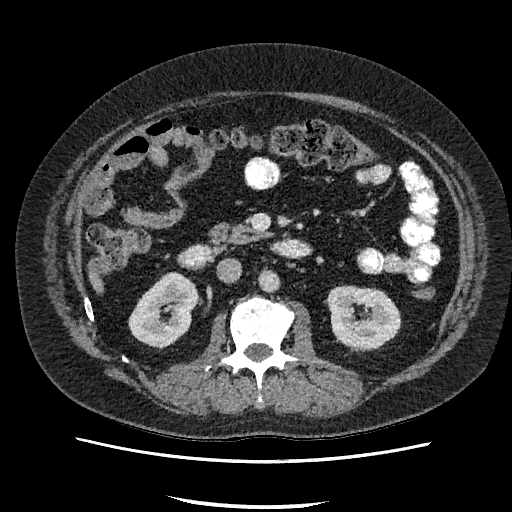

512x512 px, CT
2 kidney regions are located at (x1=328, y1=287, x2=399, y2=347), (x1=129, y1=274, x2=196, y2=345). The liver is at (x1=93, y1=275, x2=101, y2=289).